Image width 442 mm; Slice 61 of 104; Computed tomography

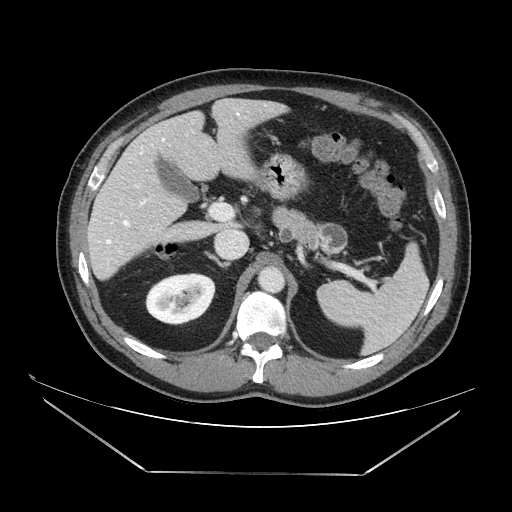
Pancreatic tumor: bounding box <box>319,223,347,253</box>.
Pancreas: bounding box <box>270,204,326,250</box>.